240x240 px | Slice 83 of 155 | Field of view 240x240 mm | Brain
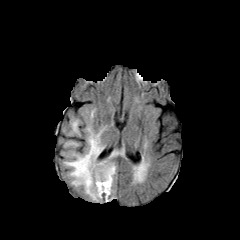
FLAIR MR image.
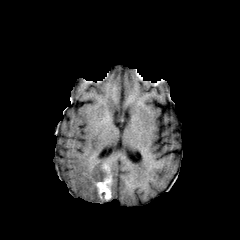
Same slice, T1-weighted MR image.
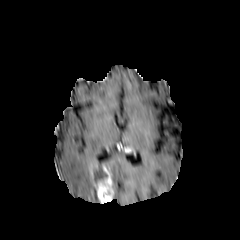
Same slice, post-contrast T1-weighted MR.
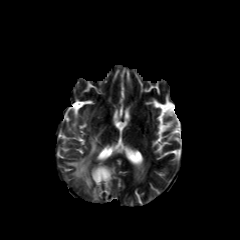
T2-weighted MR.
The non-enhancing tumor core is bounded by {"x1": 92, "y1": 164, "x2": 106, "y2": 185}. The enhancing tumor is located at {"x1": 94, "y1": 165, "x2": 111, "y2": 201}. 4 edema regions are located at {"x1": 70, "y1": 120, "x2": 79, "y2": 134}, {"x1": 109, "y1": 151, "x2": 123, "y2": 158}, {"x1": 64, "y1": 127, "x2": 115, "y2": 201}, {"x1": 64, "y1": 141, "x2": 77, "y2": 147}.